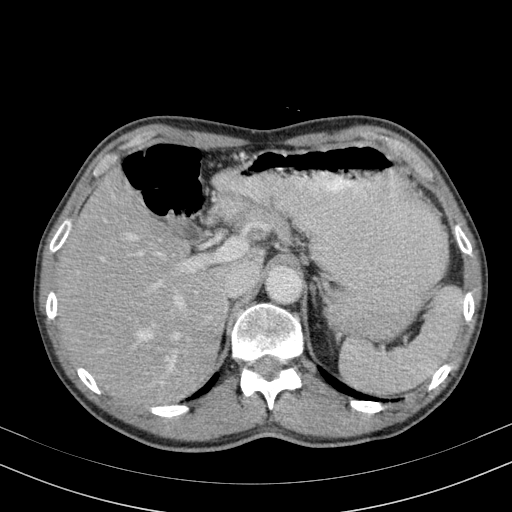
CT | Abdomen | Image size 512x512
• liver: [57, 167, 266, 403]